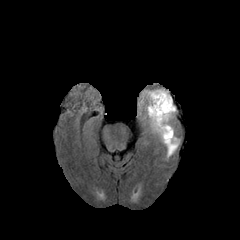
FLAIR MR.
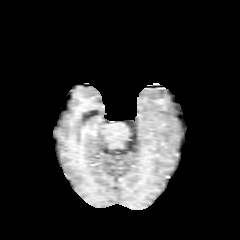
T1-weighted magnetic resonance.
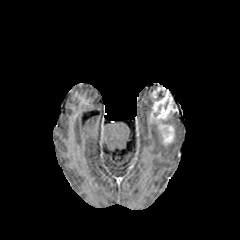
Post-contrast T1-weighted magnetic resonance.
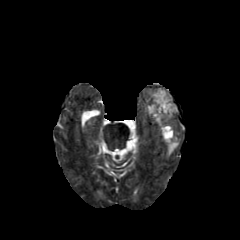
T2-weighted MR image.
enhancing tumor: (149,87,177,145) | edema: (144,90,152,114), (166,138,179,157)